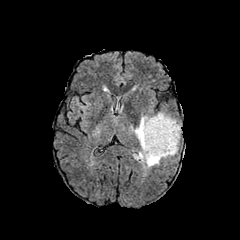
FLAIR MR.
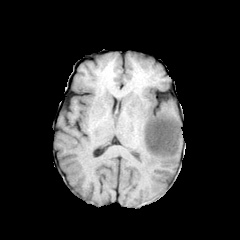
Same slice, T1-weighted magnetic resonance.
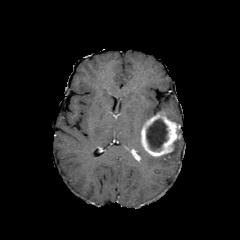
Post-contrast T1-weighted magnetic resonance of the same slice.
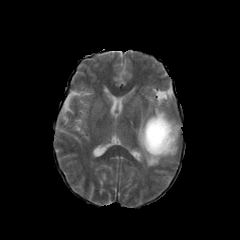
T2-weighted MR.
240x240.
<segmentation>
  <enhancing_tumor>x1=139, y1=111, x2=180, y2=158</enhancing_tumor>
  <non-enhancing_tumor_core>x1=147, y1=120, x2=166, y2=149</non-enhancing_tumor_core>
  <edema>x1=131, y1=112, x2=178, y2=168</edema>
</segmentation>